FLAIR magnetic resonance.
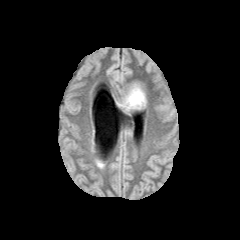
T1-weighted magnetic resonance.
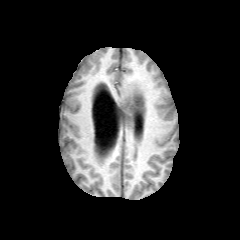
Post-contrast T1-weighted MRI.
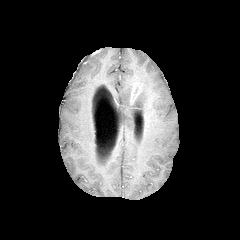
T2-weighted MRI.
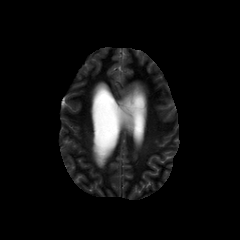
Head.
Enhancing tumor: bounding box box(128, 84, 140, 106).
Edema: bounding box box(112, 80, 149, 114).